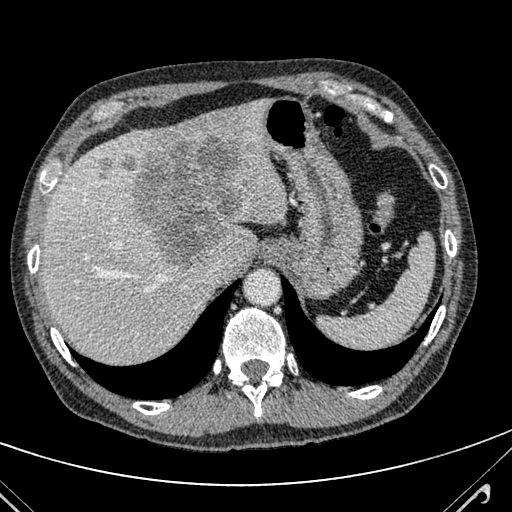

Liver; CT
Findings:
• liver: 43 100 287 362
• hepatic lesion: 124 159 135 169, 134 136 242 266, 100 161 111 179